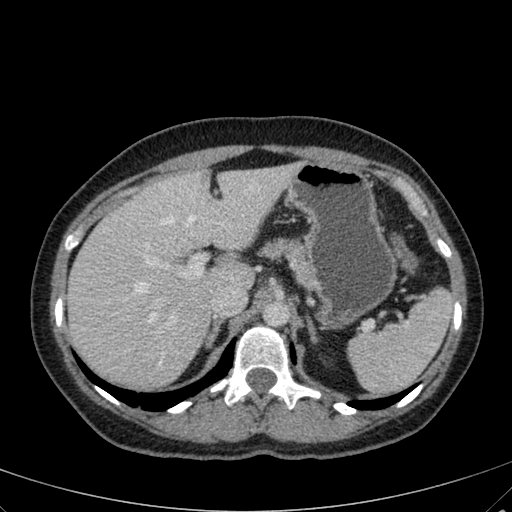

512x512 px; CT image
Focal liver lesion = (left=200, top=169, right=211, bottom=184).
Liver = (left=66, top=164, right=300, bottom=385).